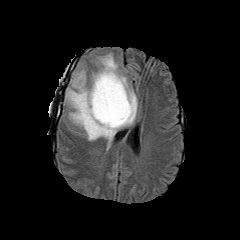
FLAIR magnetic resonance.
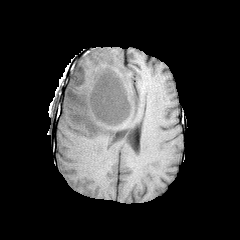
T1-weighted magnetic resonance.
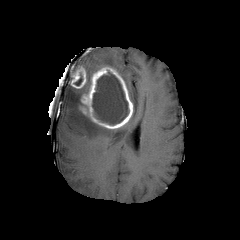
Post-contrast T1-weighted MR image of the same slice.
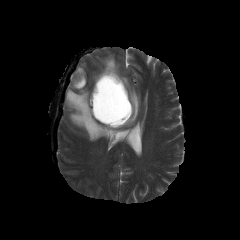
Same slice, T2-weighted MR.
Image size 240x240
edema: 64,53,137,150 | enhancing tumor: 70,65,87,88; 79,66,133,128 | non-enhancing tumor core: 92,74,129,125